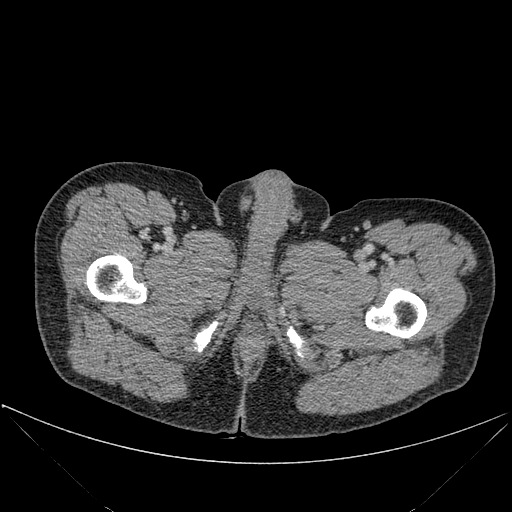 CT image

4 bone regions are bounded by 86 255 146 303, 287 327 303 356, 366 288 426 337, 194 321 217 351.